Image size 512x512, Computed tomography, Slice 28 of 39, Liver
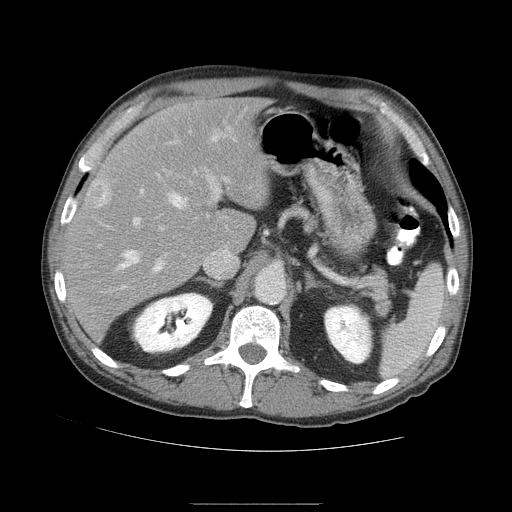

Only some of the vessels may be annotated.
Annotated regions:
- hepatic vessel (principal 15 of 16): left=169, top=193, right=186, bottom=207; left=211, top=132, right=223, bottom=141; left=120, top=285, right=124, bottom=288; left=141, top=189, right=143, bottom=192; left=160, top=227, right=162, bottom=229; left=157, top=174, right=159, bottom=176; left=91, top=216, right=113, bottom=229; left=224, top=178, right=228, bottom=181; left=133, top=217, right=139, bottom=225; left=168, top=142, right=175, bottom=143; left=153, top=259, right=163, bottom=271; left=212, top=183, right=216, bottom=194; left=118, top=251, right=138, bottom=268; left=227, top=127, right=230, bottom=131; left=207, top=176, right=211, bottom=182
- liver tumor: left=84, top=178, right=114, bottom=210